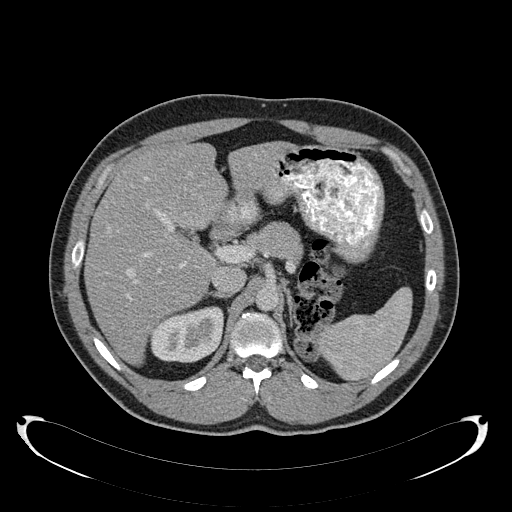 Liver | CT image
<segmentation>
  <liver>[86, 144, 226, 364], [229, 141, 294, 198]</liver>
  <kidney>[150, 307, 222, 361]</kidney>
</segmentation>